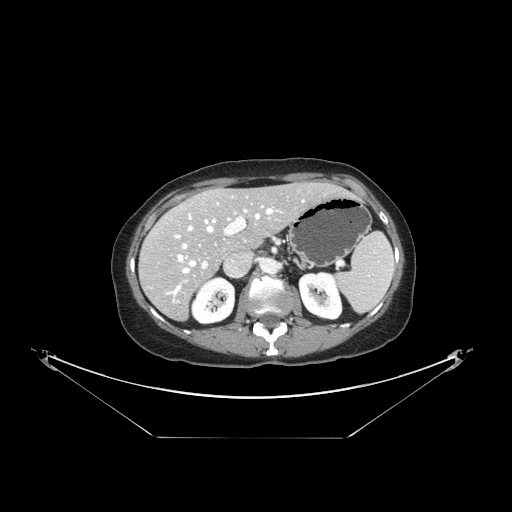 Abdomen; CT slice; Image size 512x512
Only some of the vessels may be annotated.
Segmented structures:
• hepatic vessel: <box>189,227,191,229</box>, <box>256,215,258,217</box>, <box>203,262,206,266</box>, <box>267,209,271,212</box>, <box>226,217,244,233</box>, <box>208,227,211,230</box>, <box>183,244,186,247</box>, <box>176,236,178,237</box>